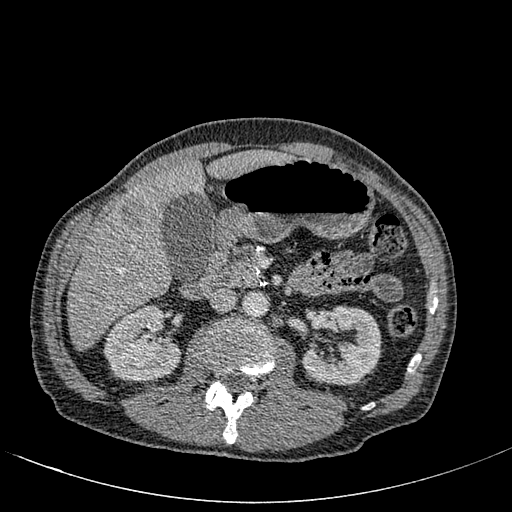 Computed tomography
Hepatic lesion: bounding box bbox(119, 201, 146, 229).
Liver: bounding box bbox(68, 162, 204, 350); bbox(208, 150, 290, 177).
Kidney: bounding box bbox(302, 306, 380, 384); bbox(104, 306, 180, 380).